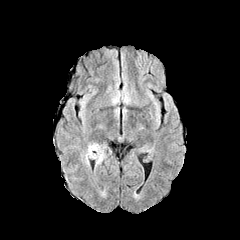
FLAIR magnetic resonance.
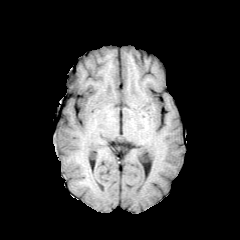
T1-weighted MR of the same slice.
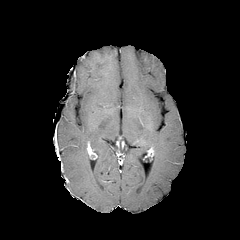
Same slice, post-contrast T1-weighted MRI.
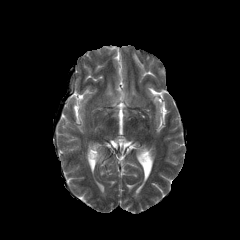
T2-weighted MR image of the same slice.
Head
Segmented structures:
• edema: bbox=[90, 142, 106, 166]; bbox=[81, 149, 89, 167]